Slice 61 of 155. Image size 240x240. Brain.
FLAIR MR.
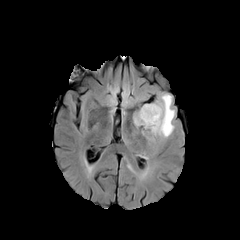
T1-weighted MR.
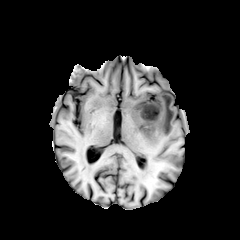
Post-contrast T1-weighted magnetic resonance.
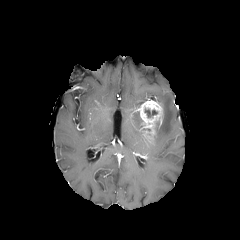
T2-weighted magnetic resonance.
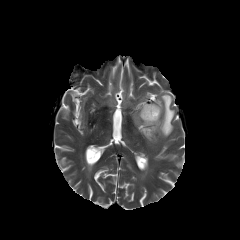
Edema: bounding box 154, 93, 175, 137; 133, 116, 141, 125.
Enhancing tumor: bounding box 137, 100, 162, 131.
Non-enhancing tumor core: bounding box 145, 109, 157, 117.